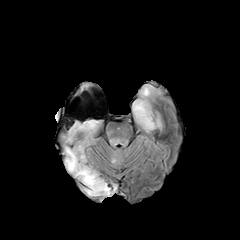
FLAIR MR image.
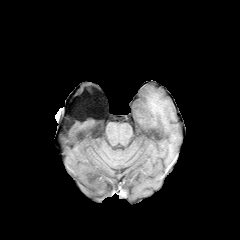
T1-weighted MRI.
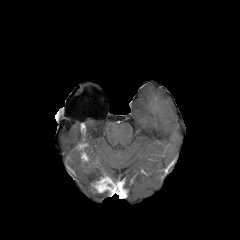
Post-contrast T1-weighted MR.
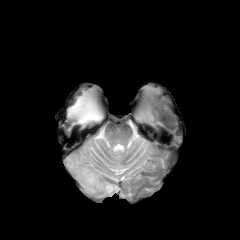
T2-weighted MRI.
240x240 px; Brain
3 edema regions are bounded by x1=65, y1=146, x2=109, y2=196; x1=135, y1=103, x2=152, y2=125; x1=69, y1=119, x2=99, y2=135. The enhancing tumor appears at x1=92, y1=178, x2=117, y2=193. 2 non-enhancing tumor core regions are bounded by x1=92, y1=174, x2=122, y2=190; x1=78, y1=140, x2=88, y2=156.